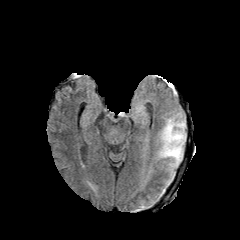
FLAIR MR image.
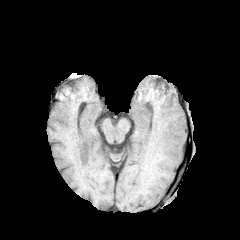
T1-weighted magnetic resonance.
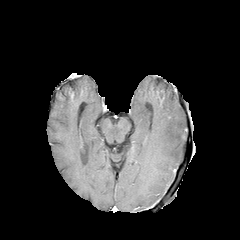
Same slice, post-contrast T1-weighted magnetic resonance.
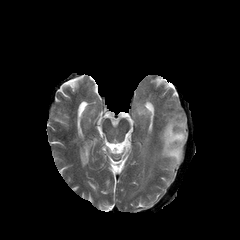
Same slice, T2-weighted MRI.
Brain
Findings:
- edema: bbox=[161, 120, 184, 173]